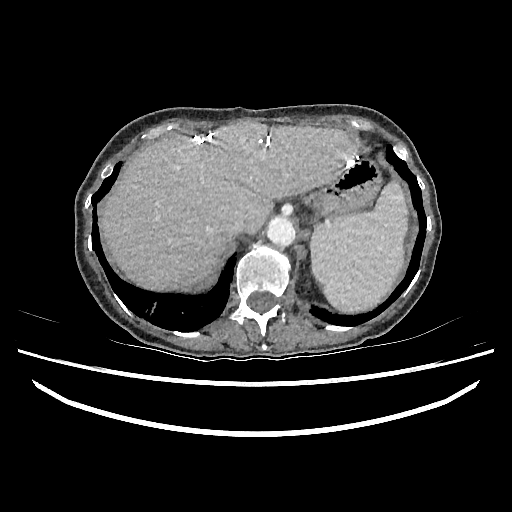
Abdomen; CT scan slice; Image size 512x512

liver: 104 122 356 288